CT scan slice | Abdomen
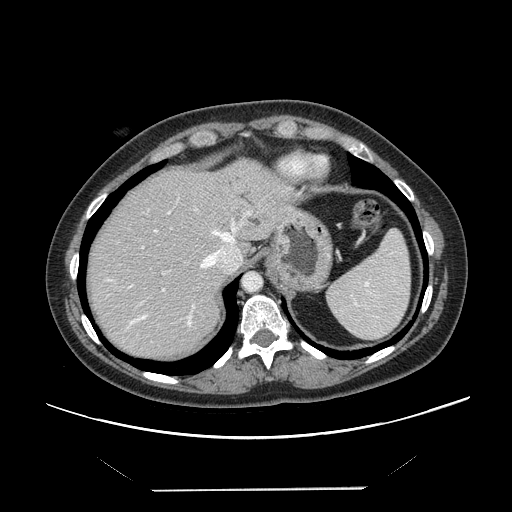 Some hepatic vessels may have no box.
Hepatic vessel: <bbox>188, 317, 190, 324</bbox>, <bbox>105, 279, 114, 280</bbox>, <bbox>162, 289, 165, 290</bbox>, <bbox>200, 210, 251, 272</bbox>, <bbox>131, 314, 147, 323</bbox>, <bbox>168, 211, 170, 213</bbox>, <bbox>154, 230, 157, 232</bbox>, <bbox>195, 208, 196, 210</bbox>, <bbox>142, 246, 143, 248</bbox>.